CT image
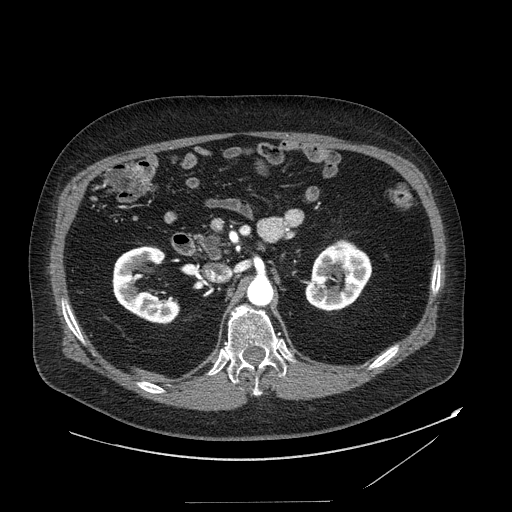

The pancreatic tumor appears at rect(207, 236, 219, 254). The pancreas is bounded by rect(194, 233, 229, 261).